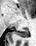 Image size 36x46, MRI slice, Hippocampus
The posterior hippocampus appears at (12,29,28,37).